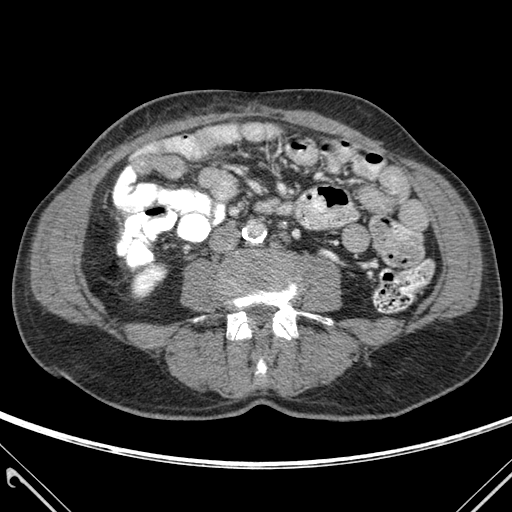

CT image. Abdomen.
2 bone regions are located at <box>257,360,265,373</box>, <box>224,260,319,339</box>. The kidney appears at <box>134,264,163,294</box>.